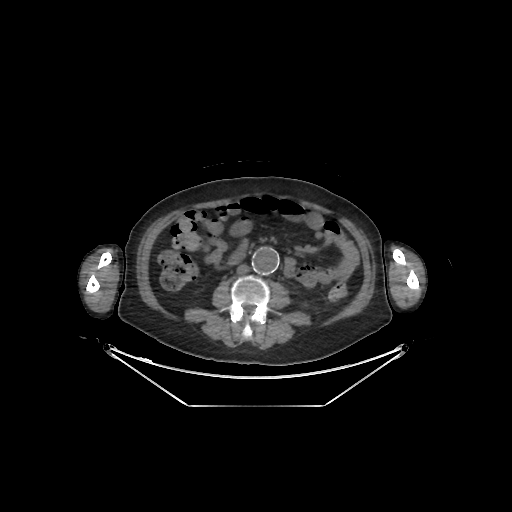
Image size 512x512. CT. bone: (98,251,111,268), (230,276,269,337), (86,275,99,293), (393,249,418,290)